CT scan slice | Slice 471/671
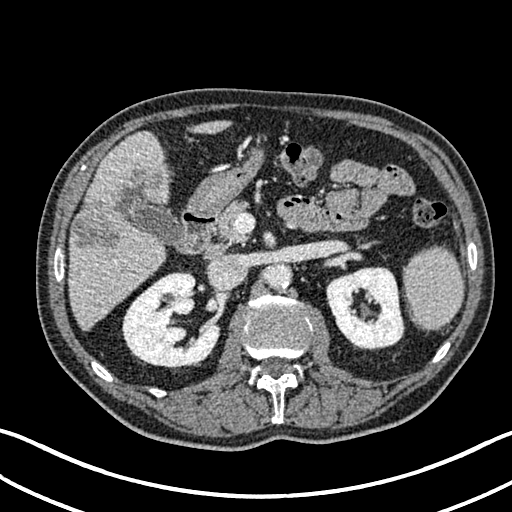 Focal liver lesion: bounding box (x1=74, y1=200, x2=119, y2=248), (x1=115, y1=169, x2=161, y2=213).
Liver: bounding box (x1=194, y1=121, x2=229, y2=133), (x1=70, y1=131, x2=170, y2=329).
Kidney: bounding box (x1=123, y1=273, x2=218, y2=366), (x1=327, y1=268, x2=403, y2=348), (x1=207, y1=299, x2=216, y2=310).